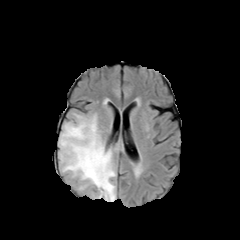
FLAIR MRI.
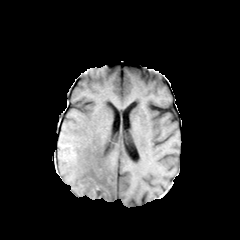
T1-weighted MRI.
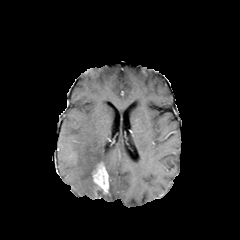
Post-contrast T1-weighted MRI.
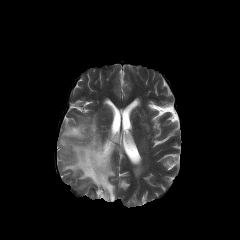
Same slice, T2-weighted MR.
Head; Image size 240x240
• edema: (left=58, top=115, right=116, bottom=201)
• enhancing tumor: (left=92, top=162, right=109, bottom=194)